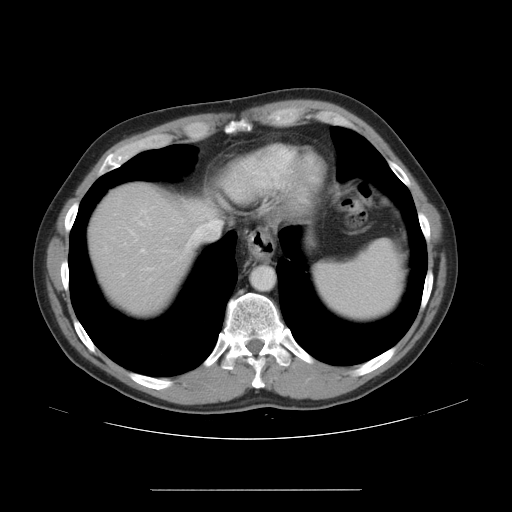 512x512, CT
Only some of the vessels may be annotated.
Hepatic vessel — {"x1": 141, "y1": 249, "x2": 144, "y2": 252}, {"x1": 130, "y1": 231, "x2": 133, "y2": 233}, {"x1": 139, "y1": 222, "x2": 142, "y2": 224}.